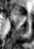
MRI; Medial temporal lobe

Anterior hippocampus at (12, 8, 17, 10), (20, 11, 26, 16).